Abdomen. 512x512. CT.
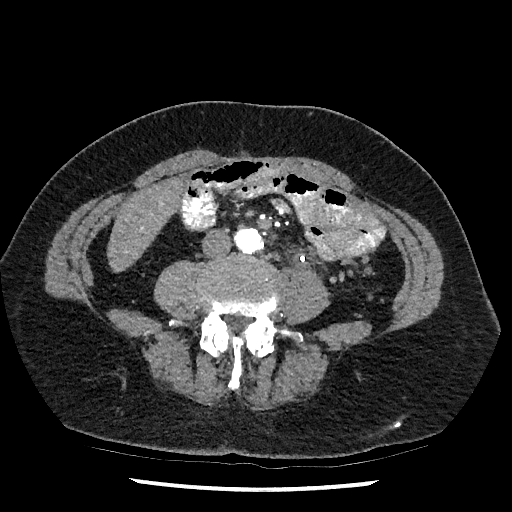
Liver at <box>107,178,181,270</box>.